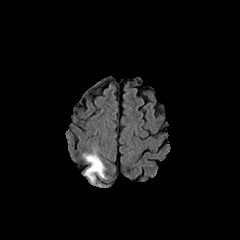
FLAIR MR image.
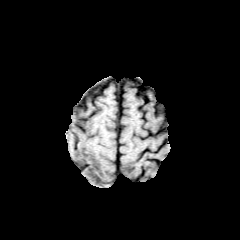
T1-weighted MR.
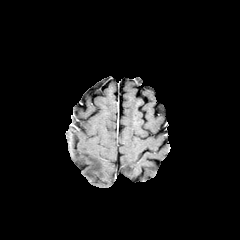
Post-contrast T1-weighted MR of the same slice.
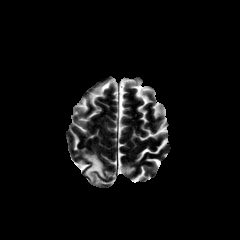
T2-weighted magnetic resonance.
Brain
The edema is located at rect(82, 150, 108, 183).